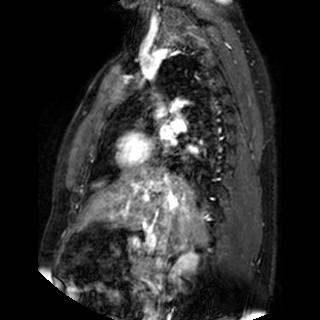 Image size 320x320 | Cardiac | MRI slice
The left atrium is at box=[161, 127, 173, 139].